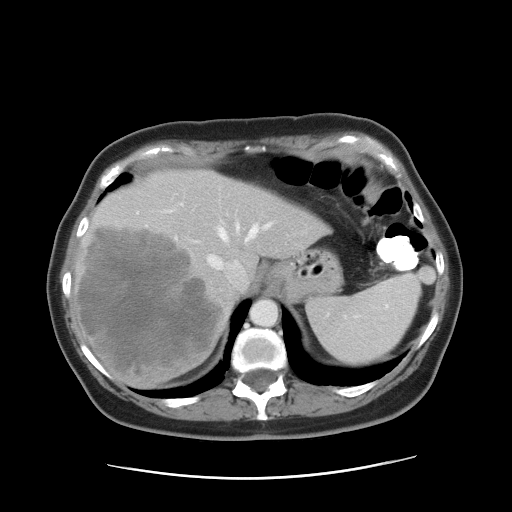 CT scan slice; Abdomen
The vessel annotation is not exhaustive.
The liver tumor lies within 76, 223, 225, 377. 6 hepatic vessel regions are bounded by 166, 211, 170, 212; 218, 229, 229, 244; 241, 224, 271, 244; 236, 224, 239, 231; 207, 254, 247, 288; 181, 204, 182, 205.